FLAIR MR.
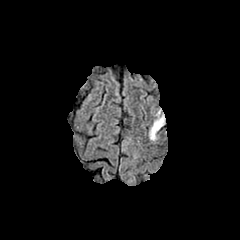
T1-weighted MRI.
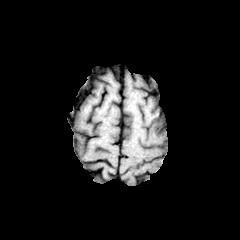
Post-contrast T1-weighted MR.
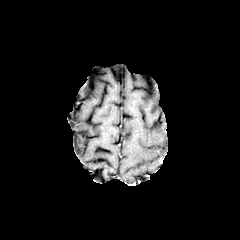
T2-weighted MRI.
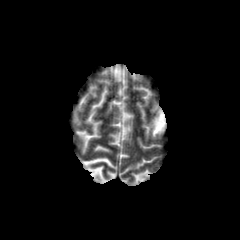
Brain
Segmented structures:
- edema: x1=149, y1=111, x2=164, y2=140